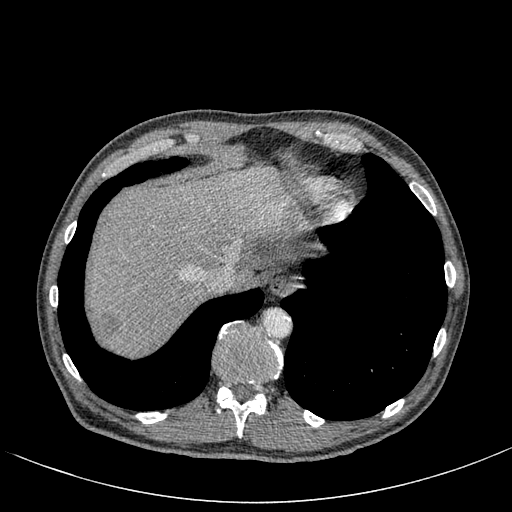 Liver | CT
liver_lesion:
  - [90,313,119,342]
  - [282,207,299,223]
liver:
  - [88,167,323,356]